Field of view 240 mm wide, 1.00 mm slice spacing. Slice 60 of 155. 240x240 px.
FLAIR MRI.
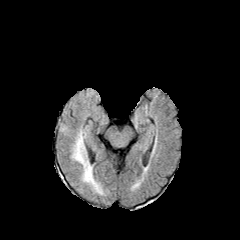
T1-weighted MR.
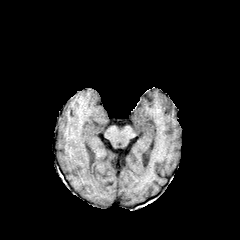
Post-contrast T1-weighted MR.
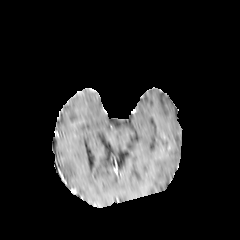
T2-weighted MRI.
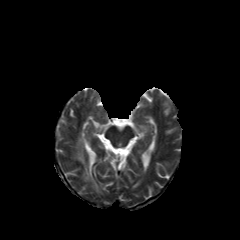
Edema = [72, 131, 103, 194].